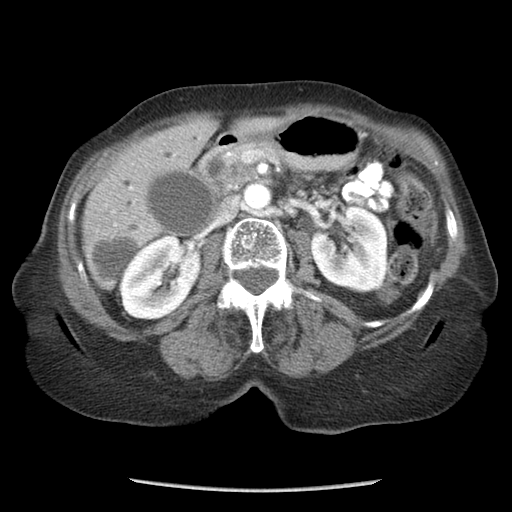

CT image; Abdomen
pancreatic tumor: region(220, 163, 248, 183) | pancreas: region(205, 142, 267, 192)